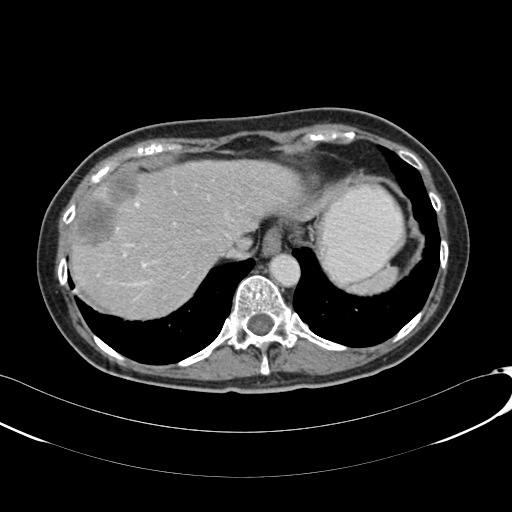

512x512, CT

{"liver": ["box=[71, 161, 303, 316]", "box=[90, 184, 106, 197]"], "liver_lesion": ["box=[72, 174, 137, 247]"]}